FLAIR MR.
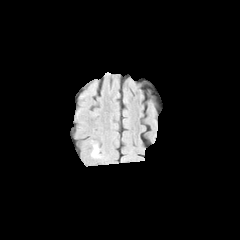
T1-weighted MR image.
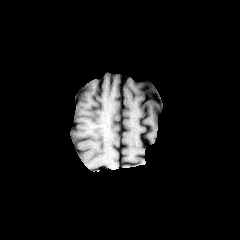
Post-contrast T1-weighted MRI.
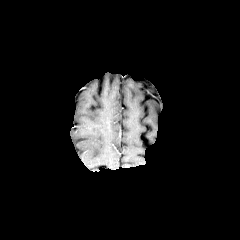
T2-weighted MRI.
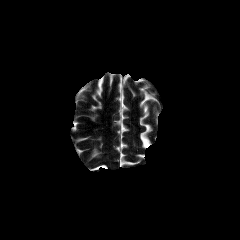
Edema: bounding box left=91, top=145, right=98, bottom=157.